CT scan slice | Image width 438 mm 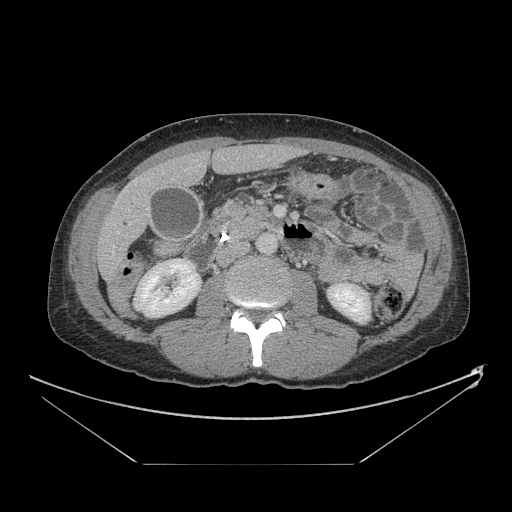

Annotated regions:
- pancreas: [x1=214, y1=194, x2=282, y2=242]